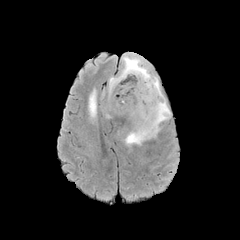
FLAIR MR.
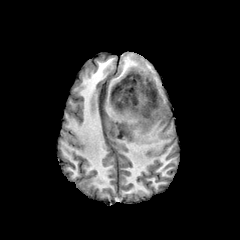
T1-weighted MRI of the same slice.
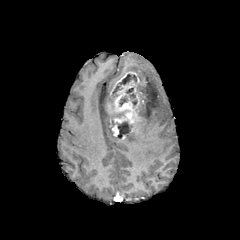
Post-contrast T1-weighted magnetic resonance.
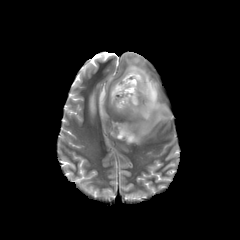
T2-weighted MRI.
240x240 px | Head
3 edema regions appear at [109, 95, 114, 108], [109, 52, 170, 144], [89, 90, 96, 117]. 2 non-enhancing tumor core regions are located at [115, 121, 132, 139], [112, 73, 142, 108]. 2 enhancing tumor regions are located at [114, 81, 136, 123], [112, 125, 118, 136].